Slice 464 of 781, Liver, Image size 512x512, CT slice
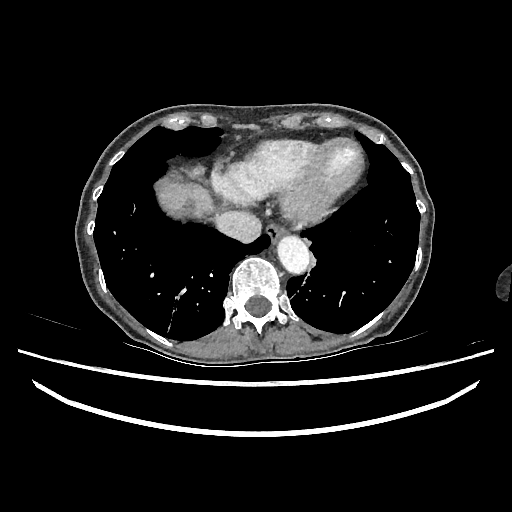
liver: (158, 181, 211, 215)